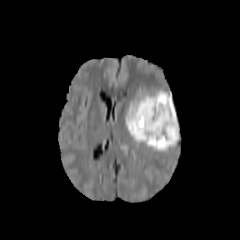
FLAIR MR.
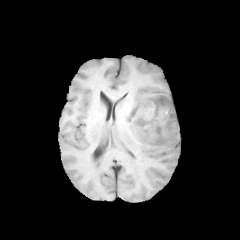
T1-weighted MR image.
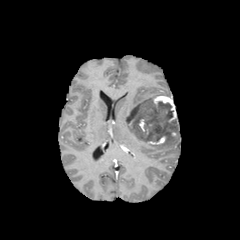
Post-contrast T1-weighted MRI.
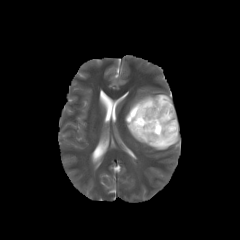
T2-weighted MR.
Image size 240x240
Edema: bounding box x1=126 y1=121 x2=146 y2=142, x1=148 y1=121 x2=180 y2=150, x1=126 y1=86 x2=169 y2=116.
Non-enhancing tumor core: bounding box x1=126 y1=99 x2=178 y2=142.
Enhancing tumor: bounding box x1=147 y1=135 x2=165 y2=144, x1=138 y1=118 x2=148 y2=134, x1=152 y1=95 x2=177 y2=122.